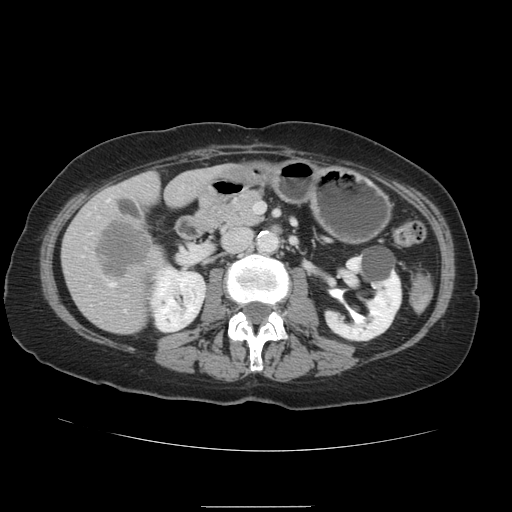
CT image, Abdomen

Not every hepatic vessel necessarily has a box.
liver tumor: 97, 221, 152, 277 | hepatic vessel: 106, 200, 108, 202; 108, 283, 113, 286